Image width 496 mm. Abdomen. CT. Slice 64/148. 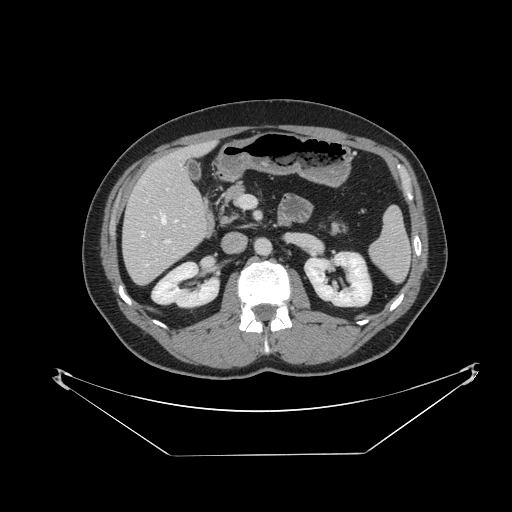
Spleen — x1=370, y1=208, x2=409, y2=280.